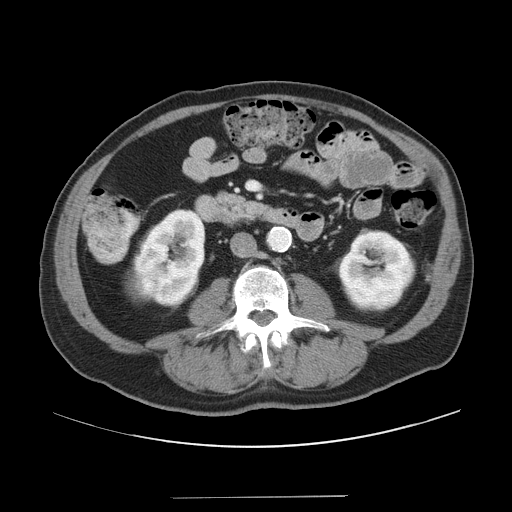 512x512 px, CT

<segmentation>
  <pancreas>bbox(218, 193, 252, 222); bbox(254, 204, 259, 218)</pancreas>
</segmentation>